Brain, Field of view 240 mm wide, 1.00 mm slice spacing
FLAIR MRI.
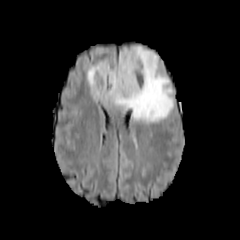
T1-weighted MR.
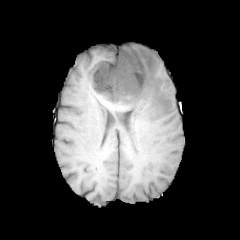
Post-contrast T1-weighted MR image.
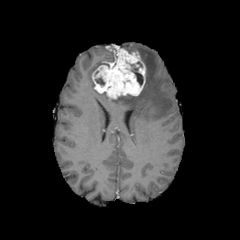
T2-weighted MR image.
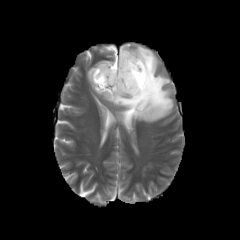
Non-enhancing tumor core: bounding box rect(132, 67, 143, 85); rect(95, 77, 105, 85).
Enhancing tumor: bounding box rect(92, 45, 145, 99).
Edema: bounding box rect(102, 45, 173, 122); rect(87, 62, 100, 91).